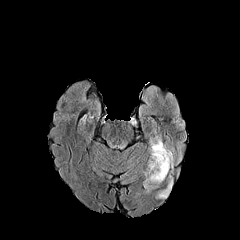
FLAIR magnetic resonance.
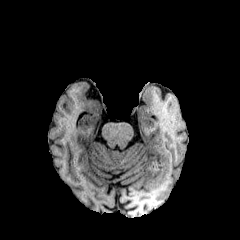
T1-weighted MR image of the same slice.
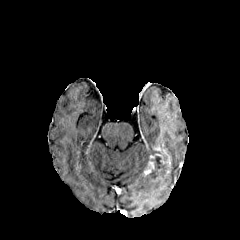
Same slice, post-contrast T1-weighted magnetic resonance.
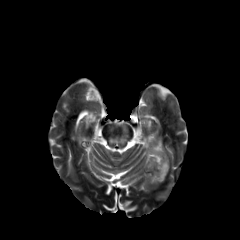
T2-weighted MR image of the same slice.
Head | 240x240
enhancing_tumor:
  - 143, 144, 172, 176
edema:
  - 142, 174, 163, 188
  - 147, 135, 163, 155
non-enhancing_tumor_core:
  - 151, 158, 166, 179